FLAIR MR image.
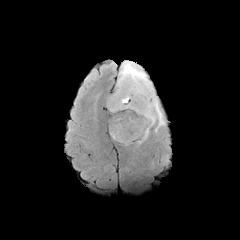
T1-weighted MR image.
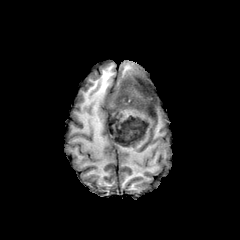
Post-contrast T1-weighted magnetic resonance.
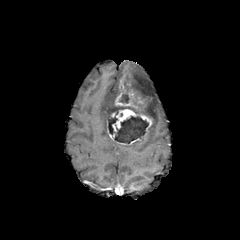
T2-weighted magnetic resonance.
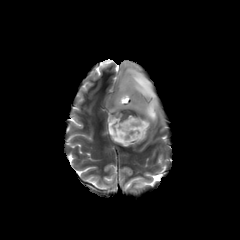
Image size 240x240; Head
{"edema": ["box(117, 60, 164, 125)"], "enhancing_tumor": ["box(115, 93, 137, 108)", "box(112, 109, 152, 131)"], "non-enhancing_tumor_core": ["box(107, 72, 153, 145)"]}